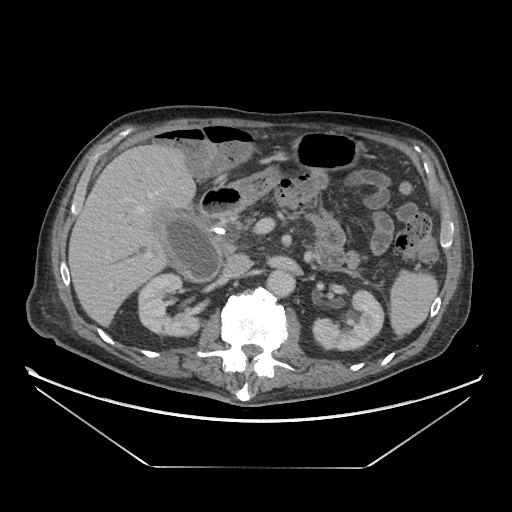

512x512 px; CT image; Abdomen
Pancreas — (226,218,253,242).